CT image. Slice 538/751.

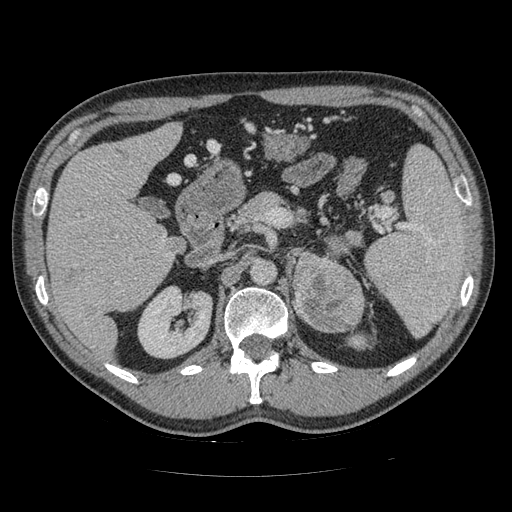
* pancreatic tumor: (left=295, top=252, right=362, bottom=330)
* pancreas: (left=307, top=235, right=356, bottom=279), (left=240, top=193, right=285, bottom=219)